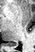 MR image.

Posterior hippocampus = 6:42:15:45.